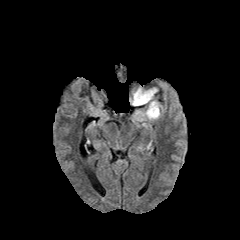
FLAIR MRI.
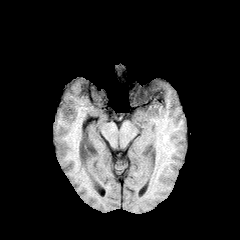
T1-weighted MR.
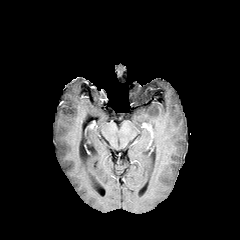
Post-contrast T1-weighted MR image.
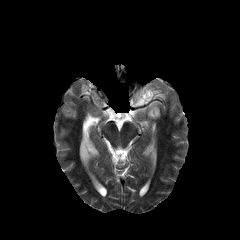
T2-weighted magnetic resonance.
edema:
  - 130 88 161 122